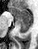
MRI slice | Hippocampus

Segmented structures:
• posterior hippocampus: [18,21,32,32]
• anterior hippocampus: [9,7,32,20]